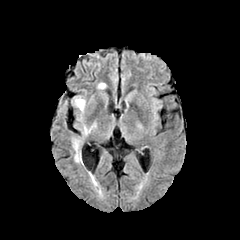
FLAIR MR image.
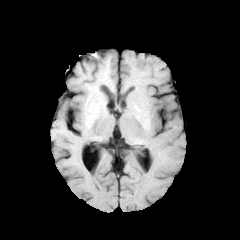
Same slice, T1-weighted MR image.
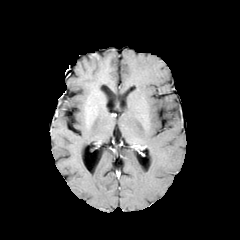
Same slice, post-contrast T1-weighted MR image.
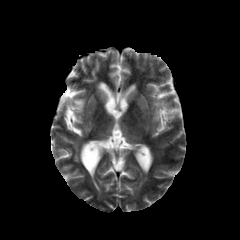
T2-weighted magnetic resonance of the same slice.
240x240 px
Segmented structures:
- edema: bbox(72, 139, 82, 162); bbox(96, 82, 107, 103); bbox(72, 96, 93, 135)